CT image; Image width 360 mm 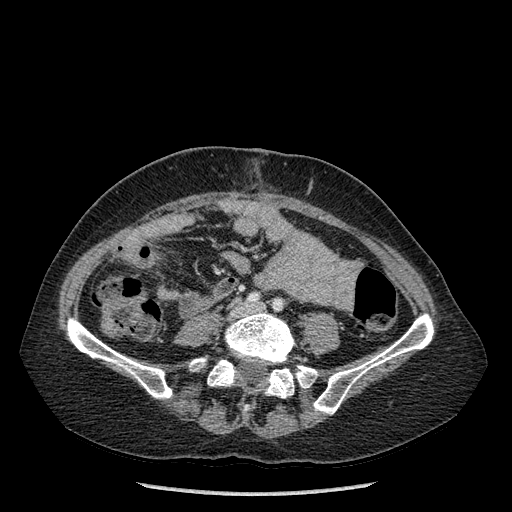 Bone: box=[313, 313, 433, 414]; box=[189, 358, 206, 371]; box=[295, 365, 317, 388]; box=[66, 318, 172, 399]; box=[261, 368, 294, 398]; box=[207, 359, 237, 386]; box=[225, 312, 294, 363].